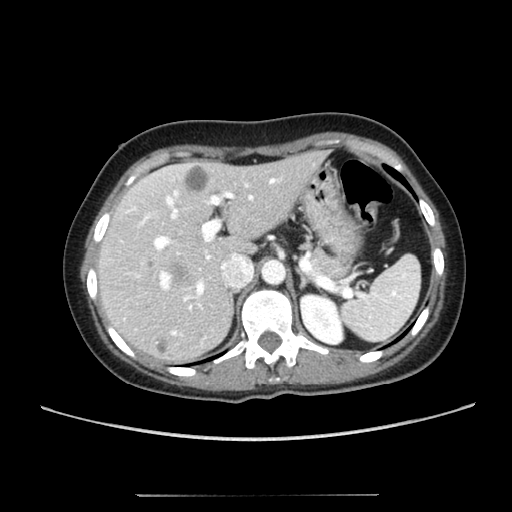
Computed tomography | 512x512

The liver is at (97,149,333,359). The kidney is bounded by (301,296,341,343). 3 hepatic lesion regions are bounded by (168,262,189,286), (155,336,167,353), (182,164,208,192).